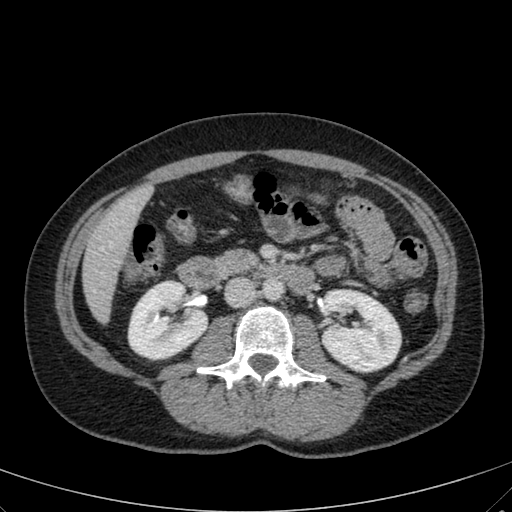
512x512. CT.
<segmentation>
  <kidney>129, 282, 206, 358; 323, 290, 399, 371</kidney>
  <liver>82, 199, 138, 322</liver>
</segmentation>